CT scan slice | Slice 569 of 689 | Thorax
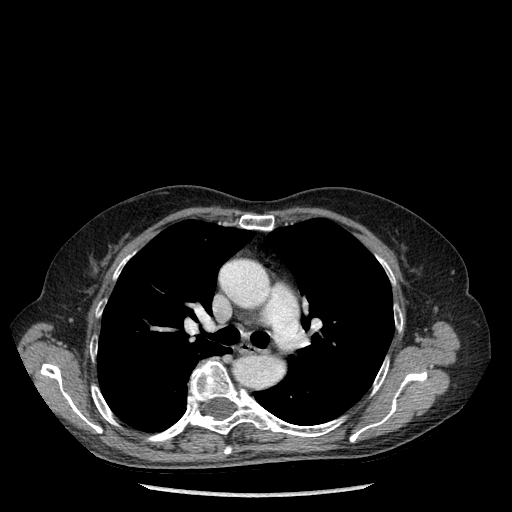
Lung = x1=97, y1=220, x2=253, y2=432; x1=251, y1=332, x2=268, y2=347; x1=254, y1=218, x2=394, y2=425.
Bone = x1=147, y1=358, x2=344, y2=441; x1=91, y1=385, x2=118, y2=425; x1=40, y1=363, x2=102, y2=433; x1=90, y1=338, x2=97, y2=359; x1=350, y1=371, x2=427, y2=441; x1=224, y1=446, x2=231, y2=454; x1=372, y1=358, x2=388, y2=394; x1=113, y1=255, x2=129, y2=279; x1=239, y1=214, x2=274, y2=230; x1=95, y1=300, x2=105, y2=316; x1=394, y1=305, x2=402, y2=331; x1=376, y1=255, x2=395, y2=284.